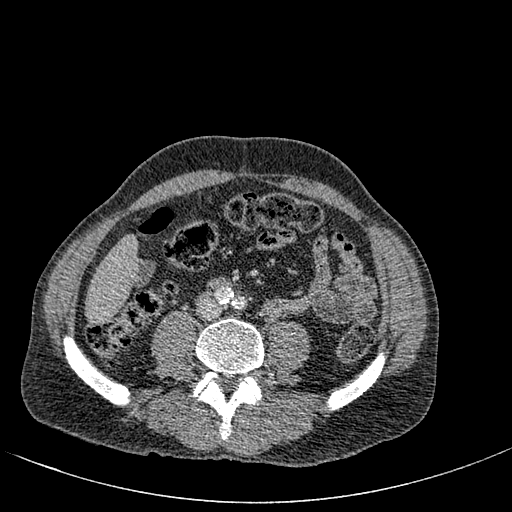 Liver, CT slice
The liver is at [86, 236, 136, 321].